Slice 83/155
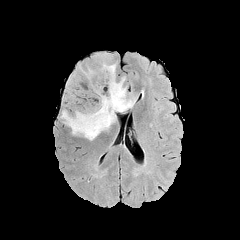
FLAIR MRI.
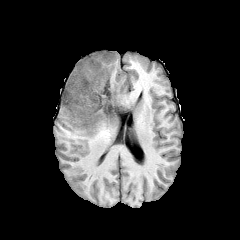
T1-weighted MRI of the same slice.
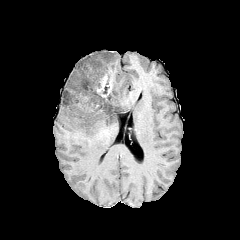
Post-contrast T1-weighted MR image.
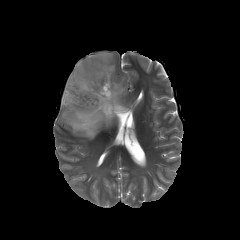
Same slice, T2-weighted MR.
The non-enhancing tumor core is located at region(96, 67, 115, 113). The enhancing tumor is at region(97, 75, 107, 92). The edema is located at region(61, 53, 136, 140).